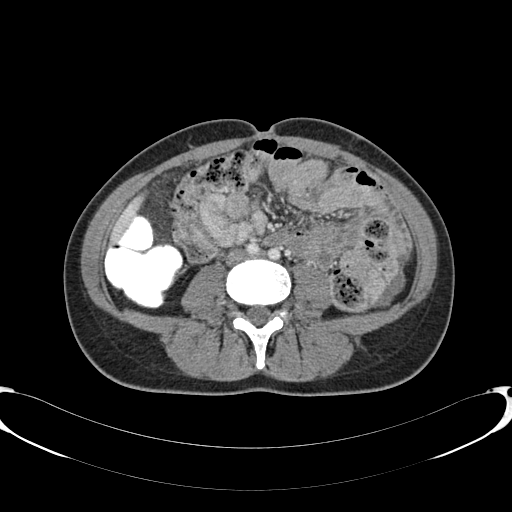
Computed tomography

{
  "liver": [
    "box(111, 198, 140, 244)"
  ]
}